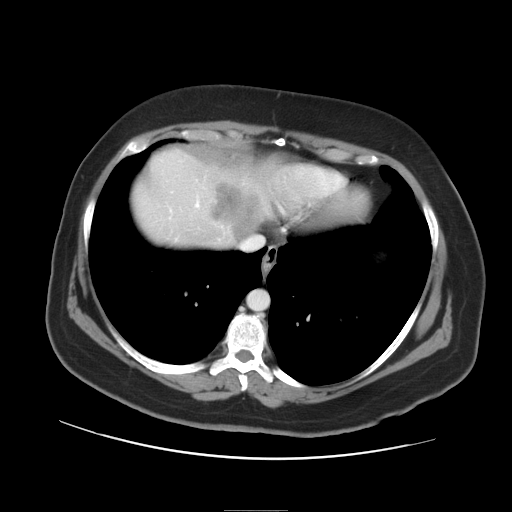 CT slice
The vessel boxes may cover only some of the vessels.
The liver tumor is located at x1=216, y1=186, x2=262, y2=236. The hepatic vessel lies within x1=240, y1=236, x2=263, y2=249.